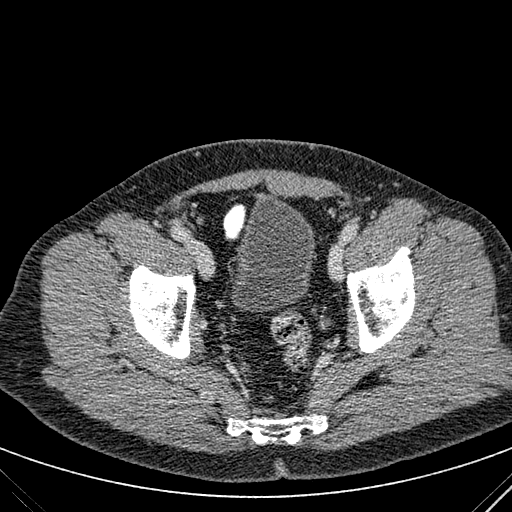
CT scan slice
{
  "urinary_bladder": [
    "[226,197,316,313]"
  ]
}